Slice index 89. Head.
FLAIR MR image.
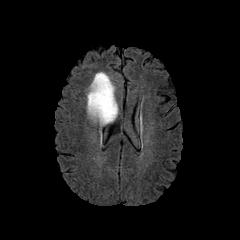
T1-weighted MR.
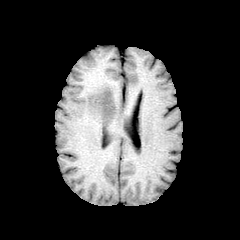
Post-contrast T1-weighted magnetic resonance.
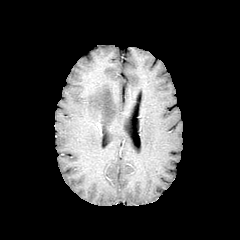
T2-weighted magnetic resonance.
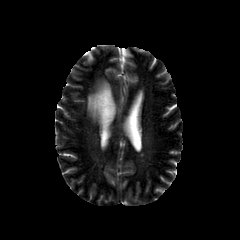
The edema appears at box=[85, 72, 118, 126].